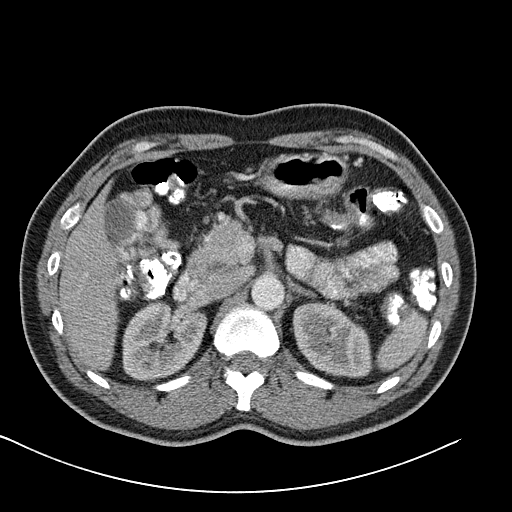 512x512; CT slice

Colon tumor = bbox(322, 207, 359, 224).